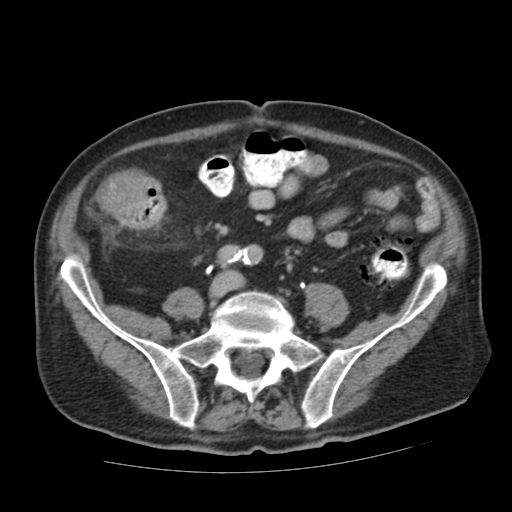

CT slice
2 colon tumor regions are located at bbox(151, 179, 161, 190); bbox(97, 169, 166, 229).